Head, Slice index 95
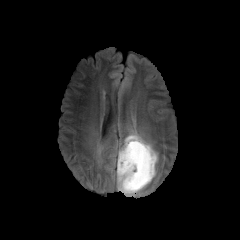
FLAIR MRI.
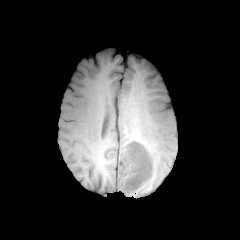
T1-weighted MRI.
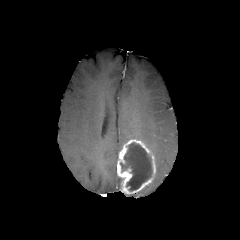
Same slice, post-contrast T1-weighted MR image.
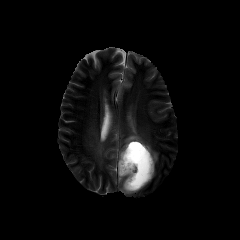
T2-weighted MR of the same slice.
Findings:
* enhancing tumor: [117, 139, 155, 193]
* edema: [115, 124, 158, 167], [115, 176, 120, 188]
* non-enhancing tumor core: [121, 142, 151, 190]